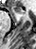

MRI
<segmentation>
  <anterior_hippocampus>12,5,25,14</anterior_hippocampus>
</segmentation>